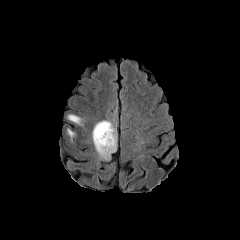
FLAIR MRI.
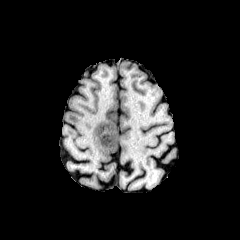
T1-weighted MR.
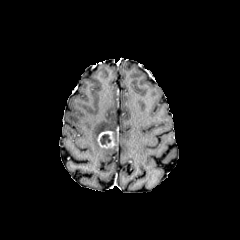
Post-contrast T1-weighted MRI.
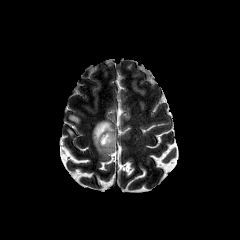
Same slice, T2-weighted MR.
Brain
Edema: (left=93, top=120, right=115, bottom=159), (left=69, top=114, right=80, bottom=123).
Non-enhancing tumor core: (left=100, top=134, right=110, bottom=146).
Enhancing tumor: (left=97, top=131, right=115, bottom=149).